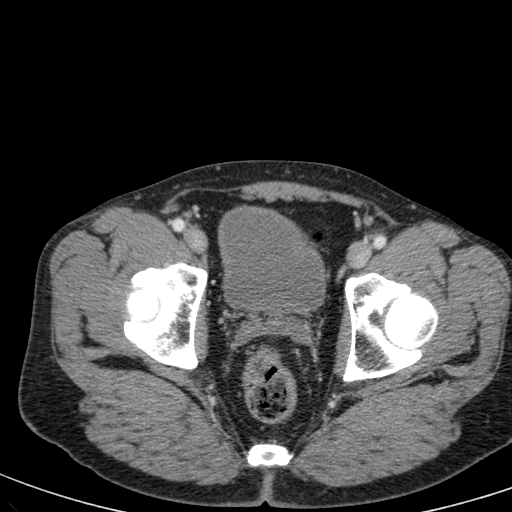 CT scan slice. Pelvis. The urinary bladder lies within rect(219, 206, 323, 319).